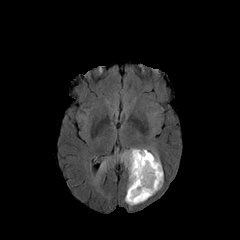
FLAIR MR.
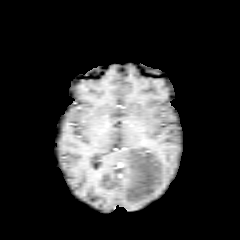
T1-weighted MR of the same slice.
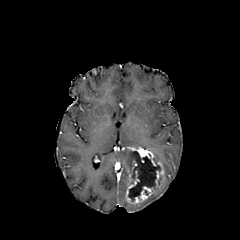
Post-contrast T1-weighted MR.
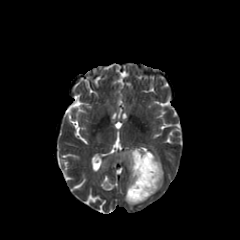
T2-weighted MRI of the same slice.
Brain
non-enhancing_tumor_core:
  - 125,151,160,200
enhancing_tumor:
  - 128,147,160,166
  - 126,170,164,202
edema:
  - 99,159,108,170
  - 117,150,134,164
  - 148,175,163,197
  - 124,195,145,206
  - 140,147,162,169